CT slice. Image width 419 mm. Liver. Image size 512x512. 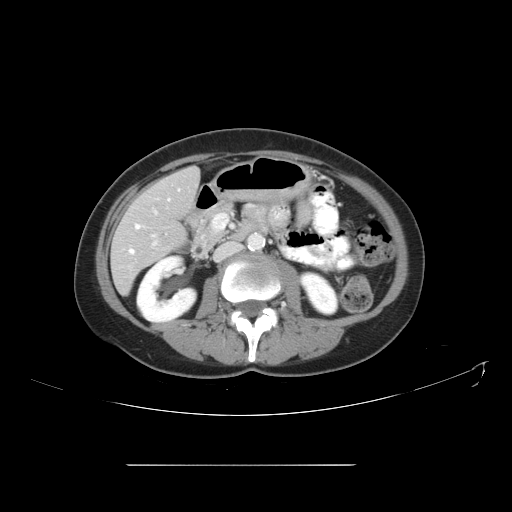
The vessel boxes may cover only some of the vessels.
Hepatic vessel: (154, 210, 157, 214), (129, 249, 134, 253), (167, 198, 170, 200), (152, 234, 155, 238), (151, 240, 156, 247), (178, 189, 179, 190), (135, 224, 139, 228).